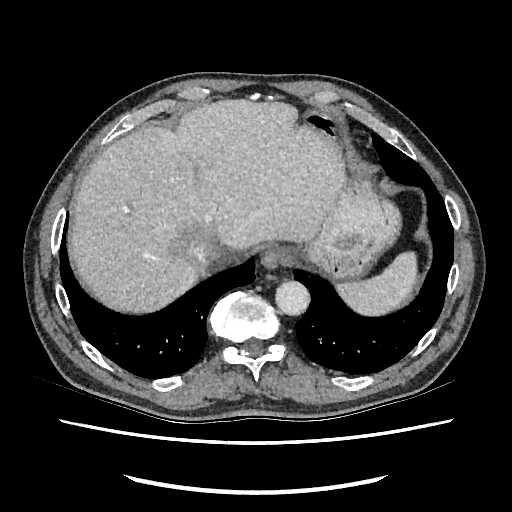

Computed tomography, 512x512 px
The focal liver lesion lies within x1=174, y1=226, x2=203, y2=260. The liver is at x1=72, y1=100, x2=340, y2=310.